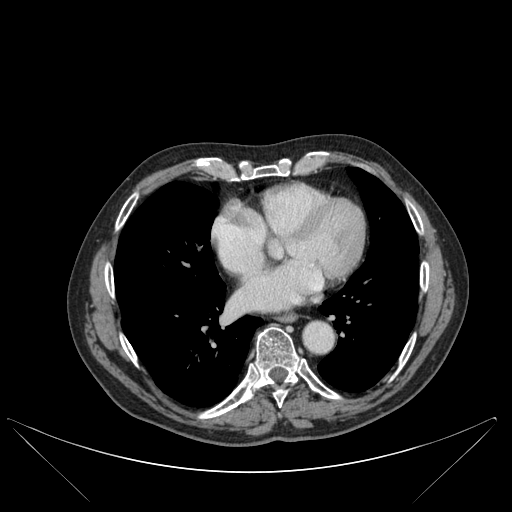
Chest; CT slice; Image size 512x512
bone:
  - 407, 202, 422, 232
  - 199, 327, 339, 418
  - 235, 166, 288, 180
  - 195, 159, 219, 166
  - 397, 334, 415, 372
  - 306, 153, 327, 156
  - 104, 263, 114, 296
  - 116, 195, 136, 229
  - 420, 262, 429, 290
  - 120, 335, 137, 365
lung:
  - 318, 167, 418, 392
  - 114, 181, 262, 406